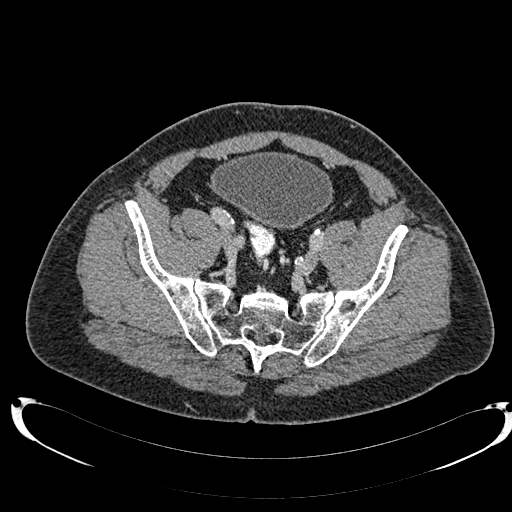
CT slice
Urinary bladder = box(212, 152, 331, 229).